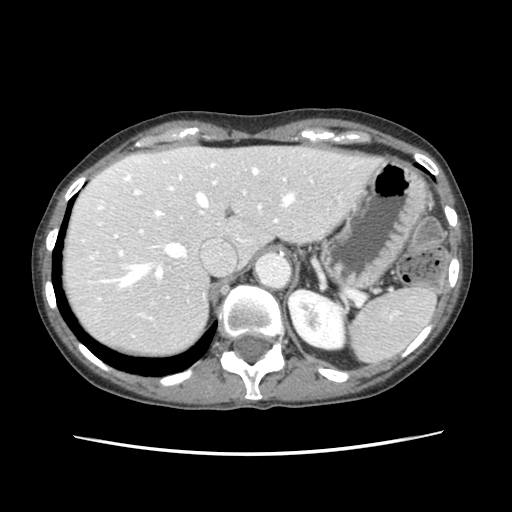 CT slice | Image size 512x512
spleen: (350, 288, 434, 361)